FLAIR MRI.
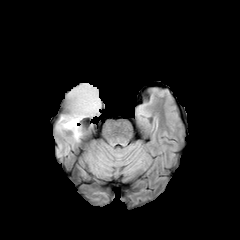
T1-weighted MRI.
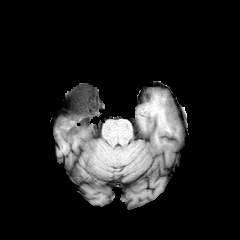
Post-contrast T1-weighted magnetic resonance.
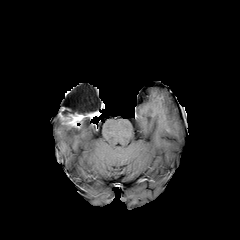
T2-weighted magnetic resonance.
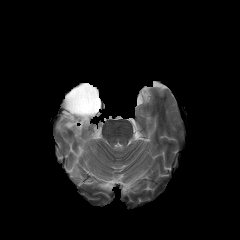
Brain
Non-enhancing tumor core: bounding box box=[62, 84, 101, 116].
Edema: bounding box box=[57, 121, 81, 140].
Enhancing tumor: bounding box box=[61, 110, 99, 127].